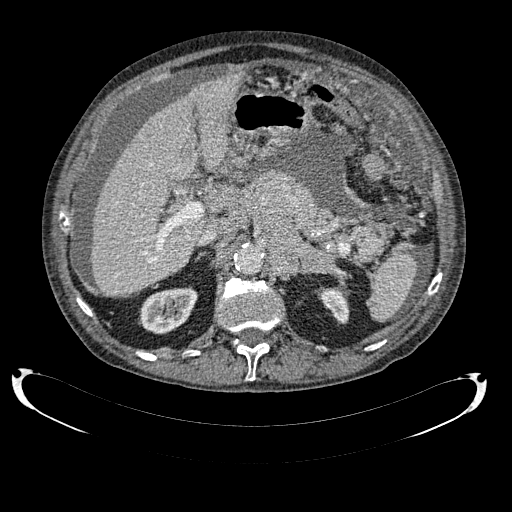
Computed tomography. 2 kidney regions are bounded by left=321, top=289, right=348, bottom=322; left=141, top=288, right=196, bottom=332. The liver is bounded by left=91, top=71, right=246, bottom=296.